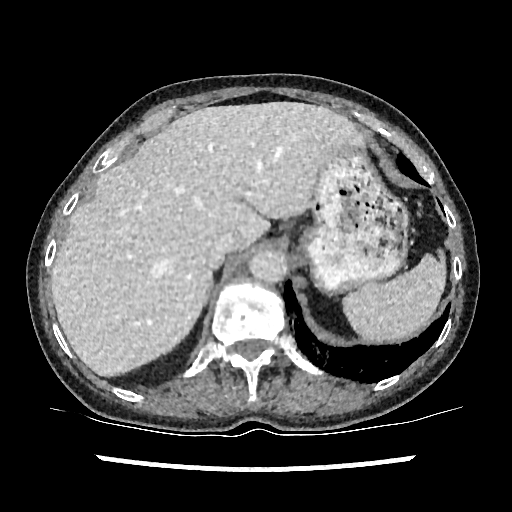
Computed tomography
{"liver": ["<box>53,103,365,373</box>"]}